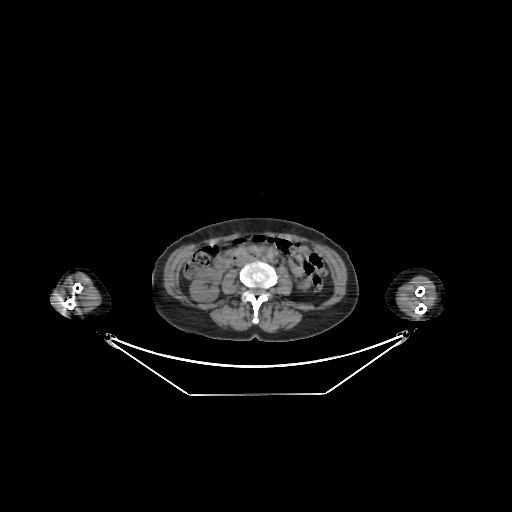 Image size 512x512 | CT | Abdomen
kidney: (189,267,223,306)